Brain | 240x240
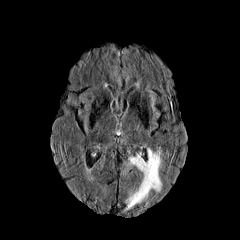
FLAIR magnetic resonance.
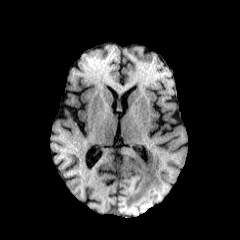
T1-weighted MRI.
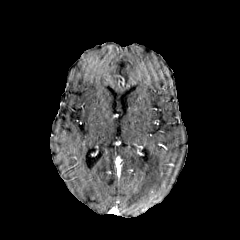
Post-contrast T1-weighted magnetic resonance.
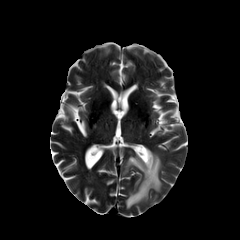
Same slice, T2-weighted magnetic resonance.
The edema is at (124,148,162,209).